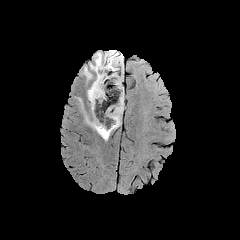
FLAIR MR.
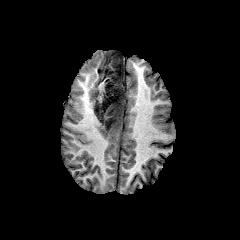
Same slice, T1-weighted MRI.
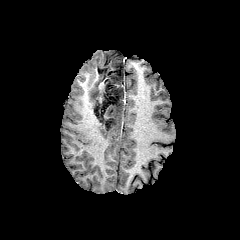
Post-contrast T1-weighted magnetic resonance.
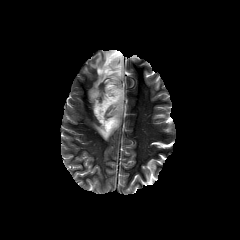
Same slice, T2-weighted MRI.
Brain
Non-enhancing tumor core = [x1=95, y1=52, x2=123, y2=131].
Edema = [x1=87, y1=51, x2=113, y2=109], [x1=87, y1=98, x2=124, y2=140].